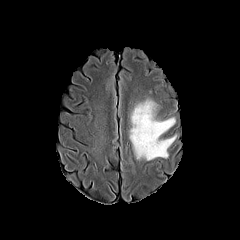
FLAIR magnetic resonance.
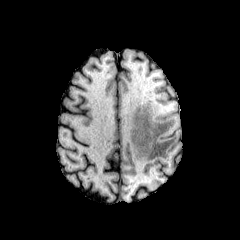
T1-weighted MR image of the same slice.
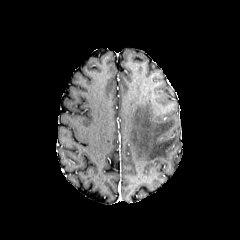
Post-contrast T1-weighted MR image of the same slice.
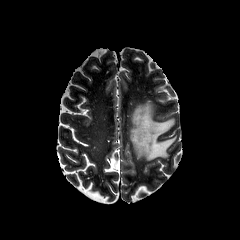
T2-weighted MRI of the same slice.
The edema is bounded by region(129, 99, 176, 161).